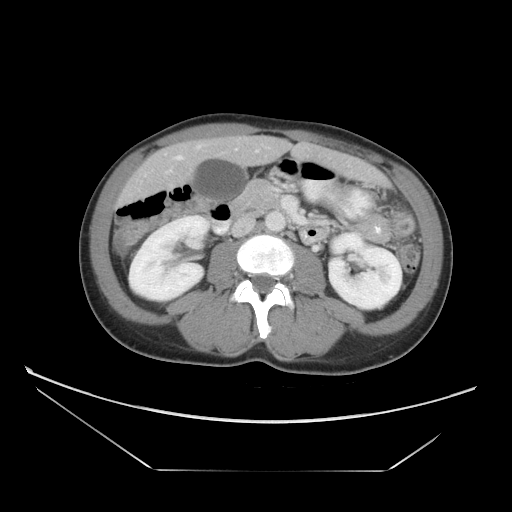 Liver | CT image
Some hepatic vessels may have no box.
The hepatic vessel is at 173 154 184 160.